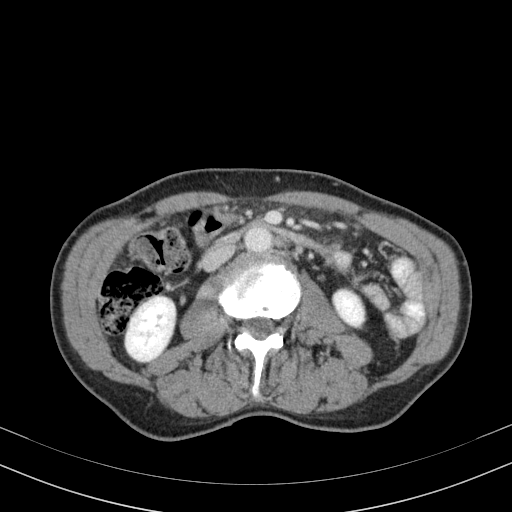
Computed tomography
Kidney at (left=126, top=297, right=174, bottom=360), (left=334, top=291, right=363, bottom=325).